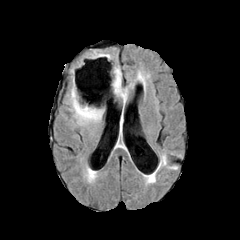
FLAIR MRI.
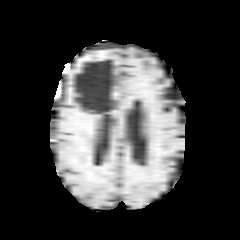
T1-weighted MR.
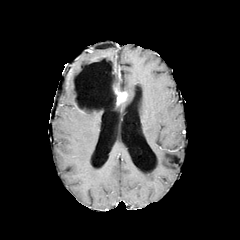
Post-contrast T1-weighted magnetic resonance.
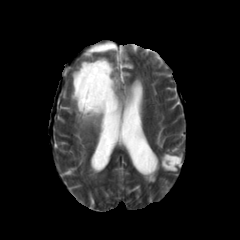
Same slice, T2-weighted MR image.
Head
Edema — region(111, 72, 145, 97); region(68, 82, 101, 127); region(160, 154, 175, 169); region(89, 52, 107, 57).
Non-enhancing tumor core — region(74, 70, 117, 117).
Enhancing tumor — region(114, 87, 127, 102).